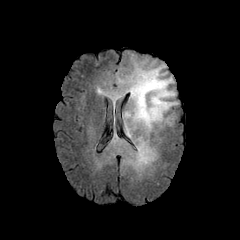
FLAIR MR image.
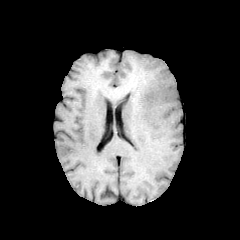
T1-weighted magnetic resonance of the same slice.
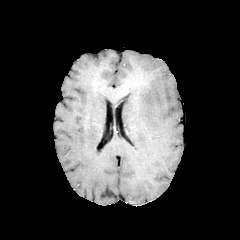
Post-contrast T1-weighted MR.
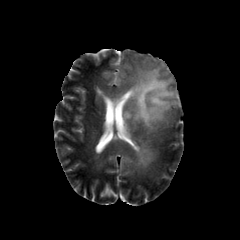
T2-weighted magnetic resonance of the same slice.
Head
Non-enhancing tumor core — (left=128, top=73, right=148, bottom=107).
Edema — (left=97, top=62, right=178, bottom=136), (left=135, top=141, right=154, bottom=165).